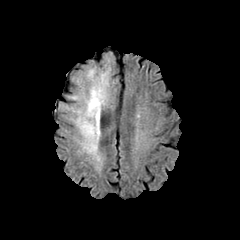
FLAIR MRI.
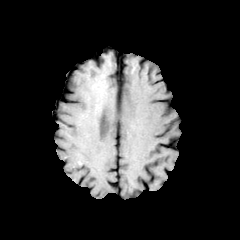
T1-weighted MR image of the same slice.
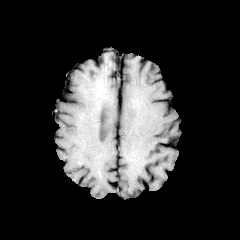
Post-contrast T1-weighted MRI of the same slice.
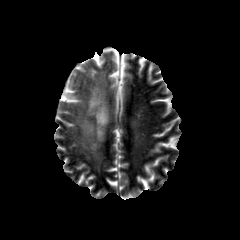
T2-weighted MR of the same slice.
Brain
edema: {"x1": 76, "y1": 74, "x2": 106, "y2": 160} | non-enhancing tumor core: {"x1": 90, "y1": 87, "x2": 106, "y2": 115}